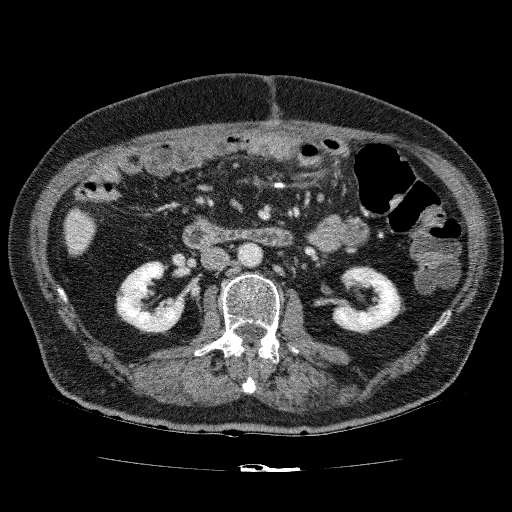

Image size 512x512; CT slice
Segmented structures:
• kidney: x1=117, y1=261, x2=184, y2=332; x1=333, y1=267, x2=400, y2=332
• liver: x1=64, y1=207, x2=97, y2=258